FLAIR magnetic resonance.
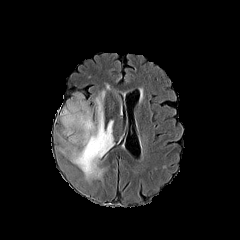
T1-weighted MRI.
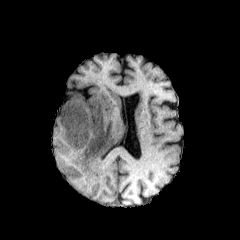
Post-contrast T1-weighted MRI.
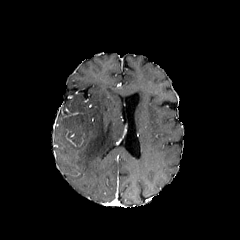
T2-weighted MR image.
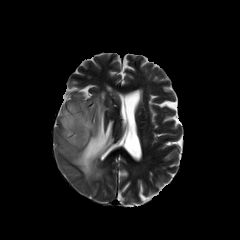
Head; Image size 240x240
{
  "edema": [
    "bbox=[59, 85, 114, 182]"
  ]
}